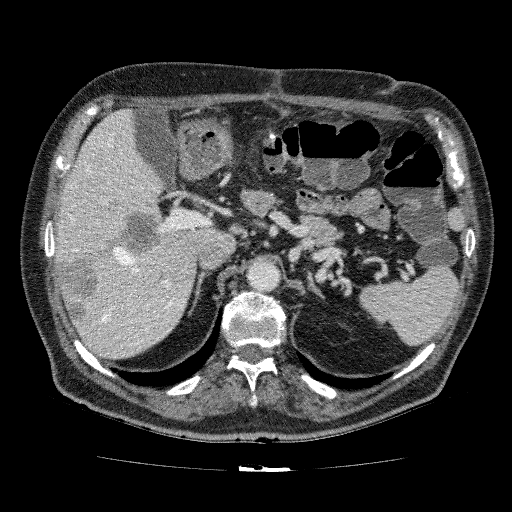 Computed tomography
hepatic lesion: box=[55, 208, 163, 323] | liver: box=[55, 108, 165, 258]; box=[72, 228, 236, 359]